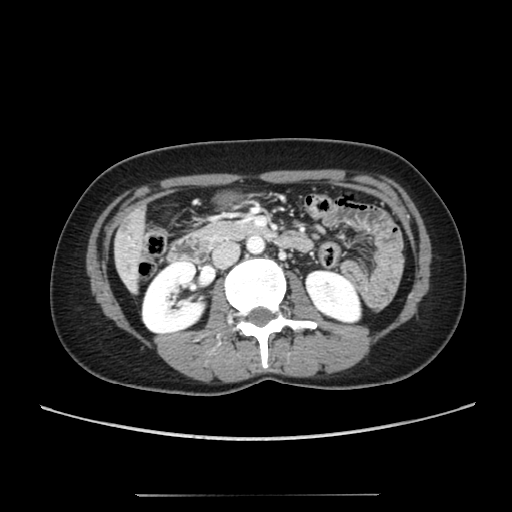

CT
focal liver lesion: x1=120 y1=217 x2=131 y2=233 | liver: x1=112 y1=204 x2=147 y2=294 | kidney: x1=306 y1=272 x2=359 y2=321, x1=143 y1=262 x2=201 y2=332